Slice 96/155, Image width 240 mm, Head, 240x240
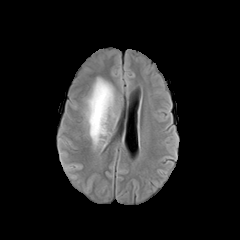
FLAIR magnetic resonance.
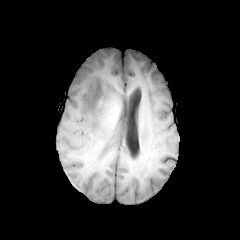
T1-weighted MR of the same slice.
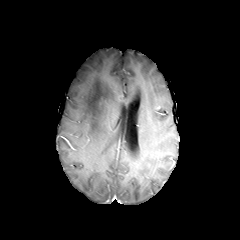
Post-contrast T1-weighted MRI.
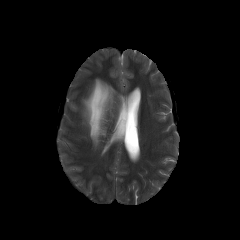
T2-weighted magnetic resonance.
Edema at [83, 78, 114, 145].